Image width 392 mm, Slice 474 of 729, CT slice
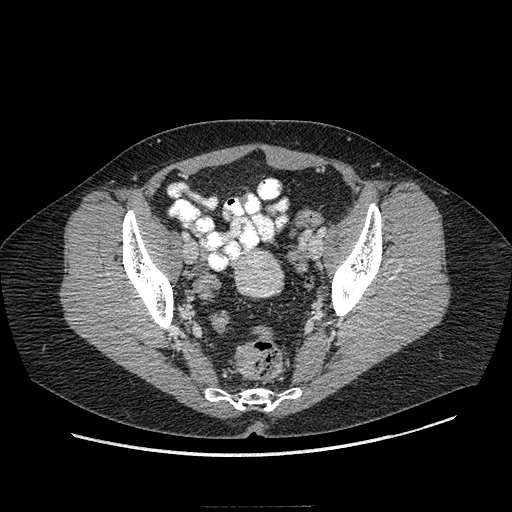

<segmentation>
  <colon_tumor>left=236, top=344, right=258, bottom=375</colon_tumor>
</segmentation>